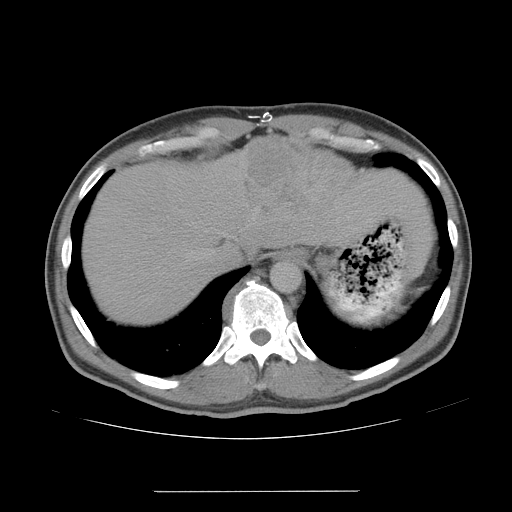

Abdomen. CT. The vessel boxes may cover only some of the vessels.
Segmented structures:
* hepatic vessel: (205, 230, 206, 231), (246, 224, 250, 226), (240, 230, 241, 232), (183, 246, 239, 264), (252, 207, 259, 219), (229, 235, 237, 239), (221, 232, 226, 235)
* liver tumor: (243, 138, 359, 210)